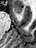
Image size 36x48, Magnetic resonance, Medial temporal lobe
Anterior hippocampus — box=[14, 8, 21, 13].